CT, Slice index 315

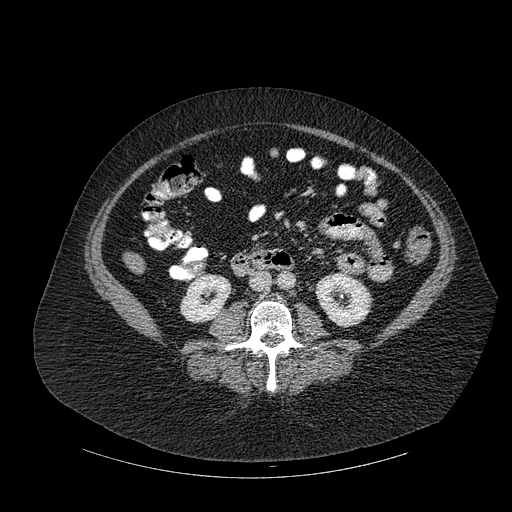

2 kidney regions appear at (left=316, top=273, right=370, bottom=326), (left=181, top=274, right=230, bottom=322). The liver appears at (left=123, top=252, right=145, bottom=273). The bone appears at (left=225, top=301, right=302, bottom=391).